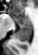 Magnetic resonance
anterior hippocampus: 13:15:31:24 | posterior hippocampus: 16:25:31:41